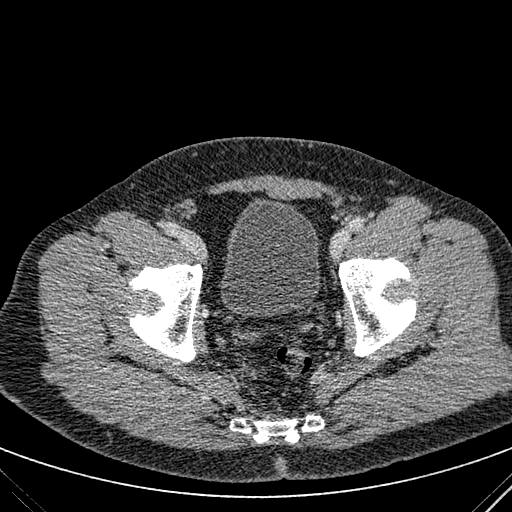
Pelvis | Computed tomography
urinary bladder: (left=219, top=197, right=321, bottom=316)